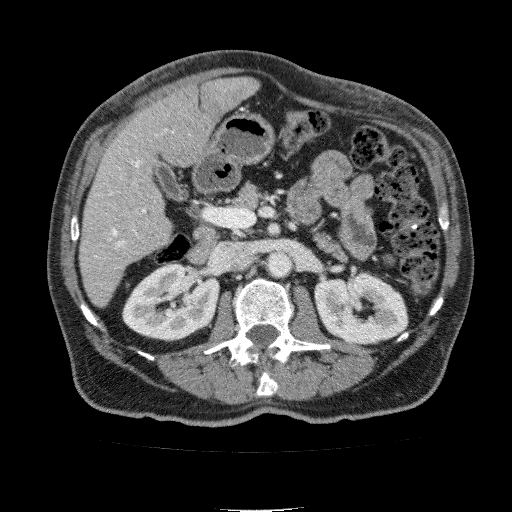 CT scan slice, 512x512 px
2 kidney regions are located at <bbox>123, 264, 218, 339</bbox>, <bbox>315, 274, 406, 343</bbox>. The liver lies within <bbox>81, 77, 260, 307</bbox>.